Abdomen; 512x512 px; CT slice
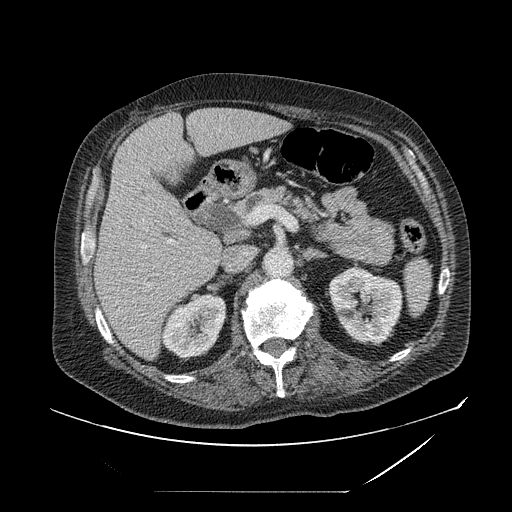

The pancreas appears at bbox(232, 186, 322, 224).